Computed tomography, Abdomen
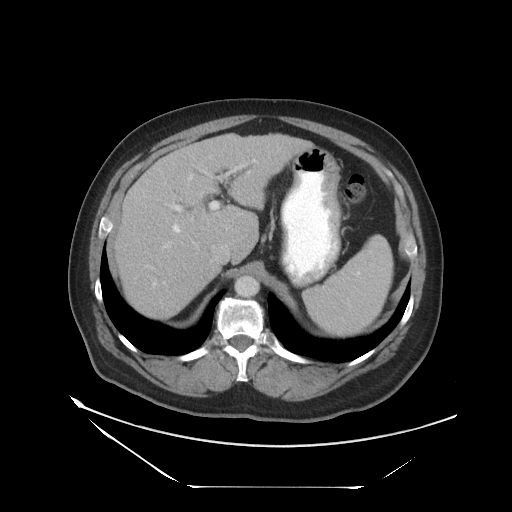 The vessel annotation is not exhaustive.
Annotated regions:
* hepatic vessel: box(189, 175, 191, 180); box(171, 220, 181, 233); box(233, 165, 243, 170); box(168, 241, 173, 243); box(190, 217, 192, 220); box(171, 205, 182, 210)